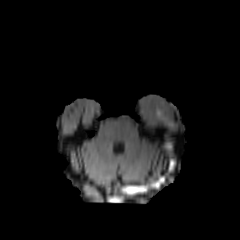
FLAIR MRI.
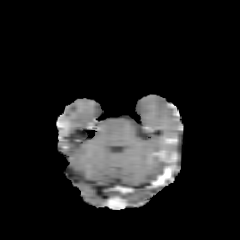
T1-weighted MR image.
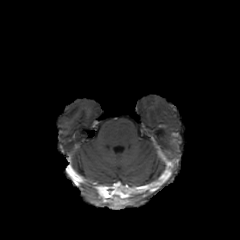
Post-contrast T1-weighted MR of the same slice.
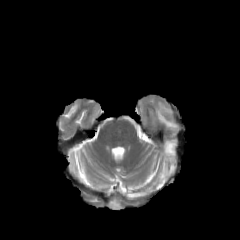
T2-weighted MRI of the same slice.
Head.
Edema: bbox=[156, 107, 177, 129]; bbox=[164, 139, 179, 154].